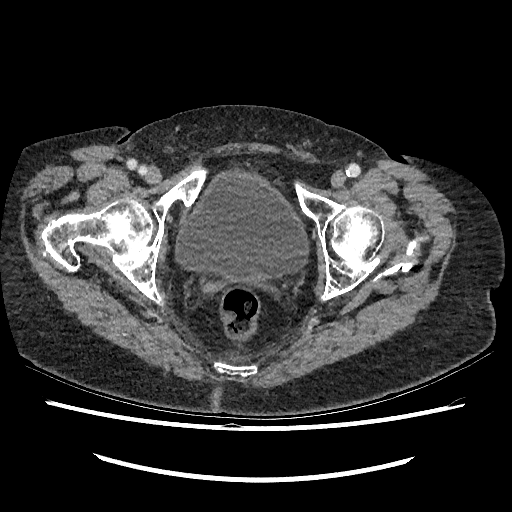

Pelvis, Computed tomography, Image size 512x512

The urinary bladder is located at 175 174 309 288.